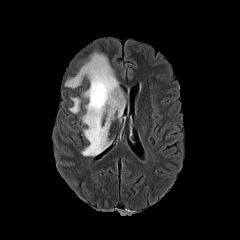
FLAIR magnetic resonance.
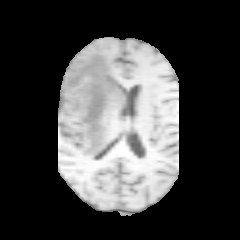
Same slice, T1-weighted MR image.
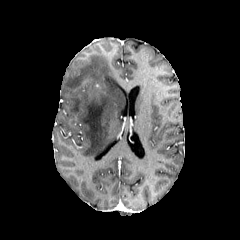
Same slice, post-contrast T1-weighted MRI.
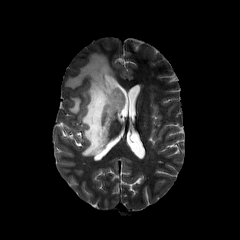
T2-weighted MR image.
Head
Edema = box(69, 97, 80, 113); box(64, 52, 124, 156).